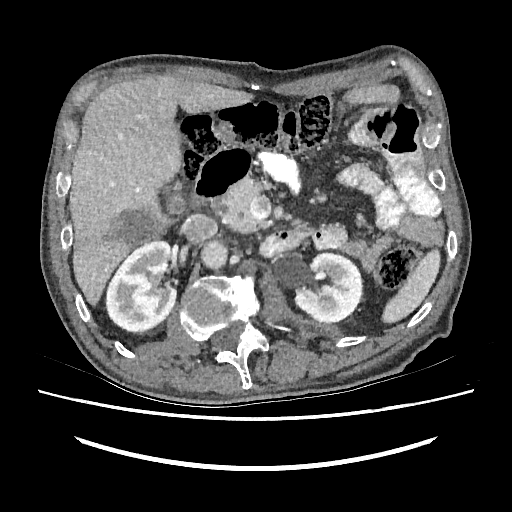 Liver. CT scan slice.

The liver appears at (x1=71, y1=76, x2=250, y2=306). 2 kidney regions appear at (x1=107, y1=242, x2=175, y2=331), (x1=296, y1=253, x2=361, y2=322). 2 liver lesion regions are located at (x1=105, y1=209, x2=161, y2=247), (x1=75, y1=241, x2=83, y2=250).